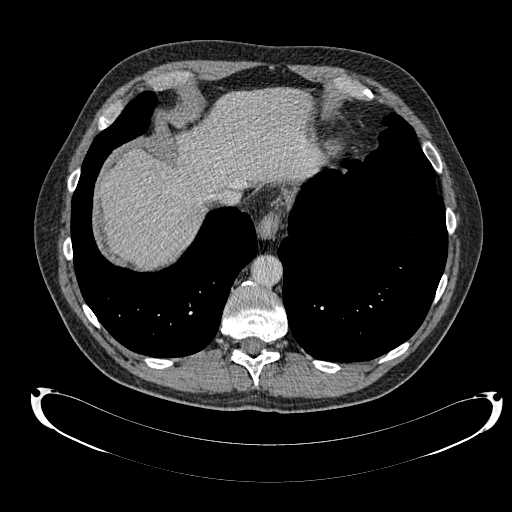
CT
liver: x1=99, y1=88, x2=324, y2=268